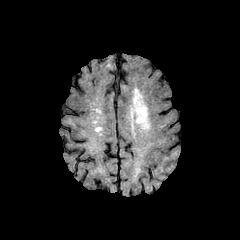
FLAIR magnetic resonance.
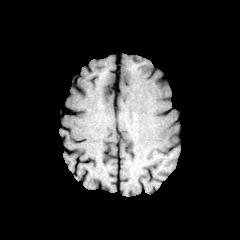
T1-weighted magnetic resonance.
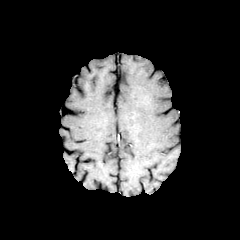
Post-contrast T1-weighted magnetic resonance.
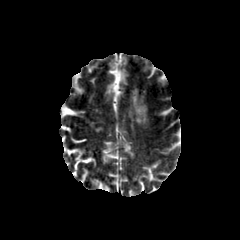
Same slice, T2-weighted MR.
edema:
  - (x1=131, y1=89, x2=148, y2=128)